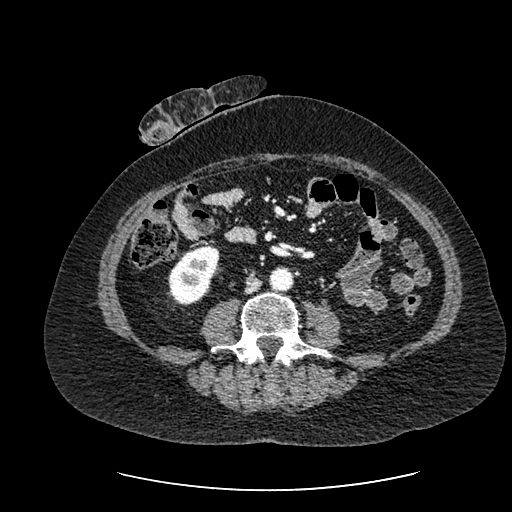 Abdomen, CT

Annotated regions:
* kidney: bbox(169, 246, 218, 303)